Abdomen | CT | Slice 36/65
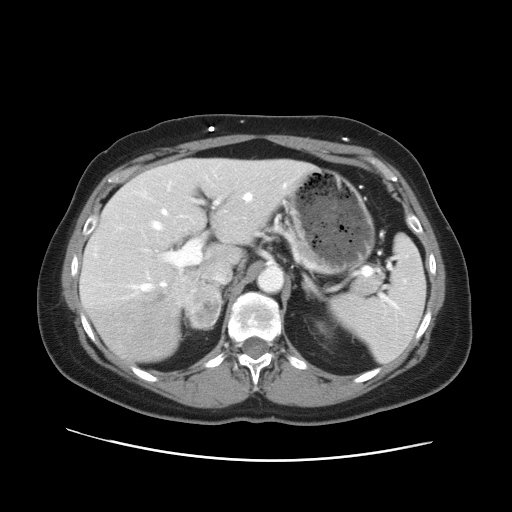

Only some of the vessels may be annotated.
Findings:
- liver tumor: x1=172, y1=273, x2=216, y2=326
- hepatic vessel: x1=215, y1=199, x2=219, y2=203; x1=160, y1=208, x2=168, y2=215; x1=134, y1=190, x2=148, y2=198; x1=161, y1=283, x2=165, y2=285; x1=149, y1=221, x2=163, y2=230; x1=117, y1=226, x2=122, y2=229; x1=246, y1=194, x2=253, y2=198; x1=143, y1=249, x2=148, y2=251; x1=160, y1=239, x2=202, y2=269; x1=167, y1=181, x2=171, y2=190